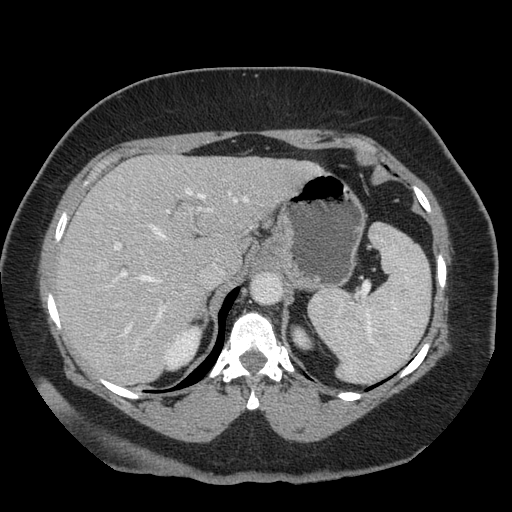 CT scan slice. Abdomen.

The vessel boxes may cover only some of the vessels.
partial: true
hepatic_vessel:
  # 15 of 16 shown
  - left=151, top=226, right=164, bottom=237
  - left=121, top=325, right=130, bottom=336
  - left=157, top=307, right=165, bottom=321
  - left=114, top=272, right=125, bottom=282
  - left=233, top=199, right=237, bottom=202
  - left=141, top=308, right=143, bottom=310
  - left=108, top=200, right=110, bottom=202
  - left=229, top=193, right=231, bottom=196
  - left=199, top=194, right=204, bottom=198
  - left=114, top=243, right=120, bottom=250
  - left=244, top=198, right=247, bottom=200
  - left=107, top=286, right=110, bottom=287
  - left=186, top=189, right=191, bottom=194
  - left=141, top=276, right=160, bottom=283
  - left=148, top=327, right=152, bottom=332